Liver | CT scan slice

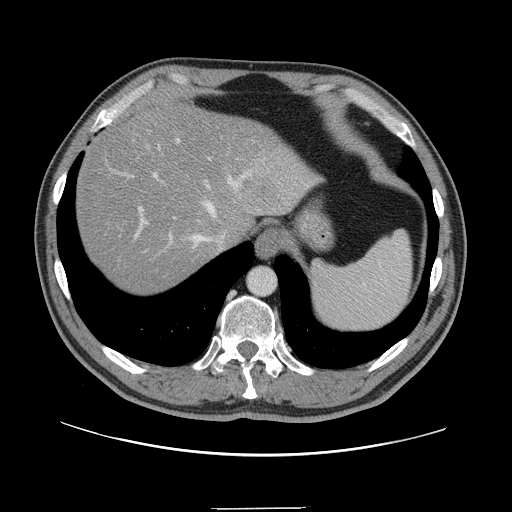 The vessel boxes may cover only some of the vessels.
Hepatic vessel — l=177, t=140, r=179, b=142; l=205, t=203, r=215, b=214; l=209, t=158, r=210, b=159; l=123, t=174, r=133, b=177; l=229, t=177, r=240, b=190; l=170, t=235, r=172, b=242; l=154, t=174, r=157, b=177; l=192, t=236, r=208, b=248; l=244, t=171, r=249, b=175; l=135, t=207, r=146, b=239; l=205, t=181, r=209, b=188.